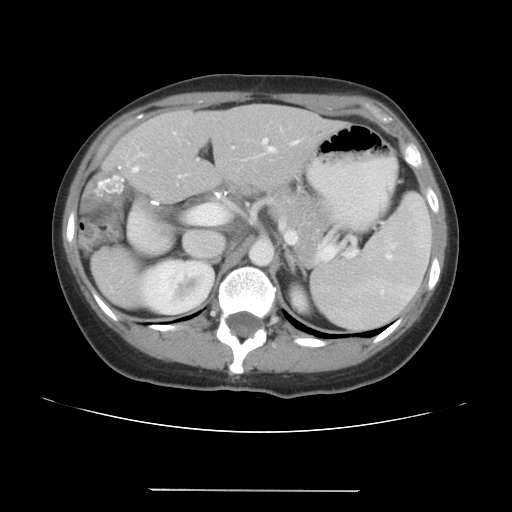 Abdomen | CT image
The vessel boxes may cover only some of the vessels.
liver tumor: region(81, 173, 131, 213) | hepatic vessel: region(134, 152, 145, 158); region(262, 138, 275, 152); region(187, 204, 228, 224)